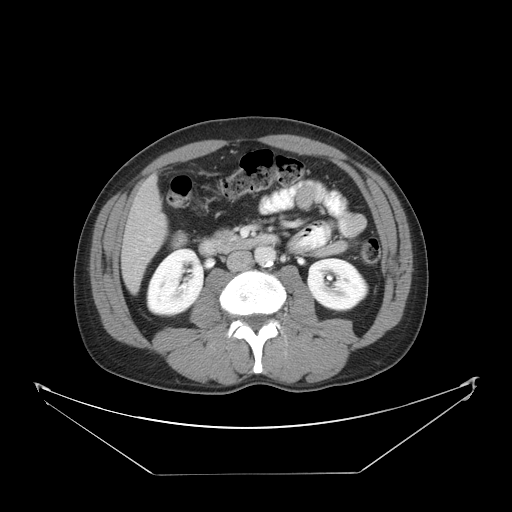
CT scan slice.

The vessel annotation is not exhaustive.
liver tumor: box(156, 215, 166, 223) | hepatic vessel: box(136, 249, 137, 251); box(147, 238, 151, 242)